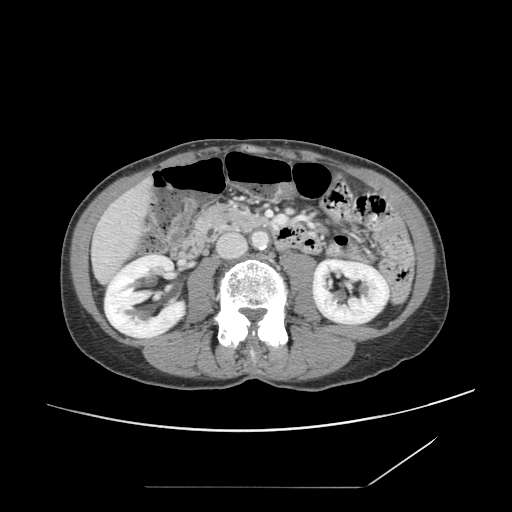

Computed tomography
Pancreas — 195:204:266:242.